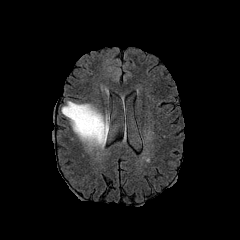
FLAIR MR image.
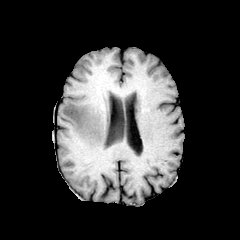
T1-weighted magnetic resonance.
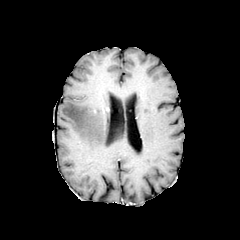
Post-contrast T1-weighted MR.
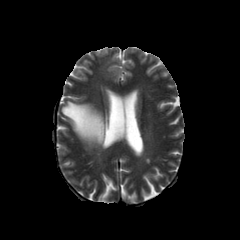
T2-weighted MR image.
Head; Image size 240x240
The edema lies within [x1=61, y1=100, x2=109, y2=150].